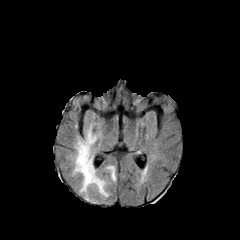
FLAIR MRI.
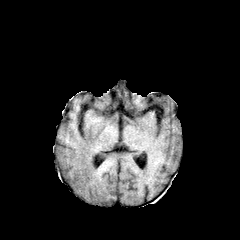
T1-weighted MR image of the same slice.
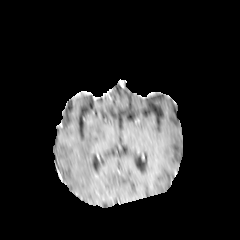
Post-contrast T1-weighted magnetic resonance.
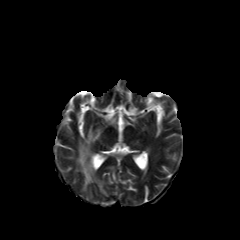
T2-weighted MRI.
Edema at bbox(107, 165, 116, 181); bbox(72, 125, 109, 198).